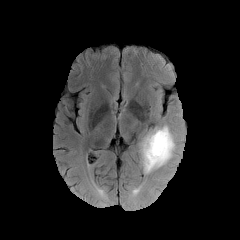
FLAIR magnetic resonance.
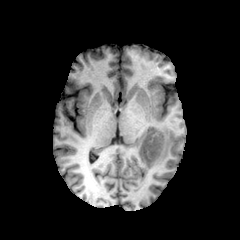
T1-weighted MRI.
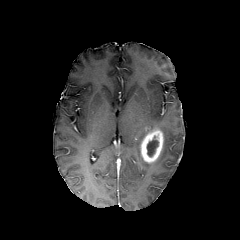
Same slice, post-contrast T1-weighted MRI.
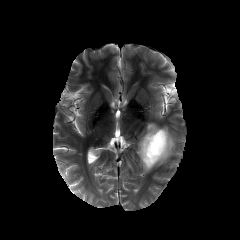
Same slice, T2-weighted MR.
Image size 240x240.
enhancing tumor: box(140, 129, 163, 163) | non-enhancing tumor core: box(147, 136, 158, 157) | edema: box(139, 125, 176, 176)